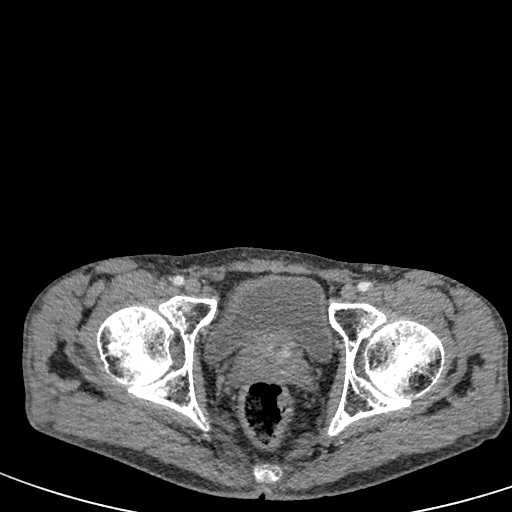

CT image
Urinary bladder: x1=204, y1=273, x2=333, y2=363.